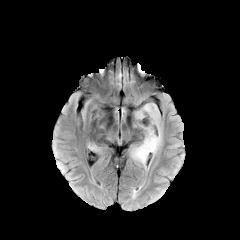
FLAIR MR.
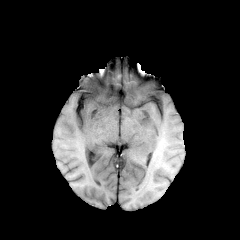
T1-weighted magnetic resonance.
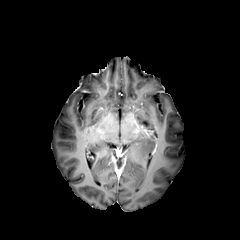
Post-contrast T1-weighted MRI.
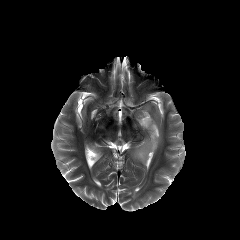
Same slice, T2-weighted MR.
Head
Edema — 131 103 161 167.